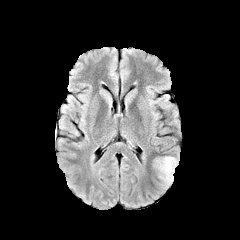
FLAIR MR.
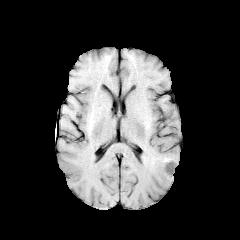
T1-weighted MRI.
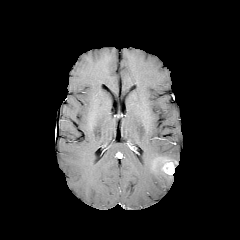
Post-contrast T1-weighted MRI.
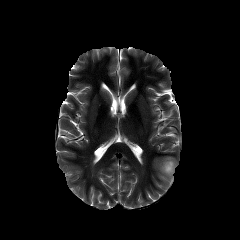
T2-weighted MR image.
Edema = x1=156 y1=156 x2=178 y2=185.
Enhancing tumor = x1=162 y1=162 x2=175 y2=175.